Abdomen; 512x512; Slice 98 of 260; Computed tomography

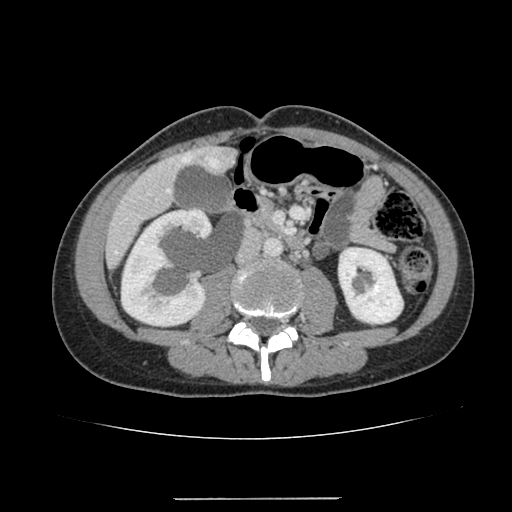

Liver: bounding box <box>105,145,236,267</box>.
Kidney: bounding box <box>122,210,210,325</box>, <box>339,248,402,323</box>.